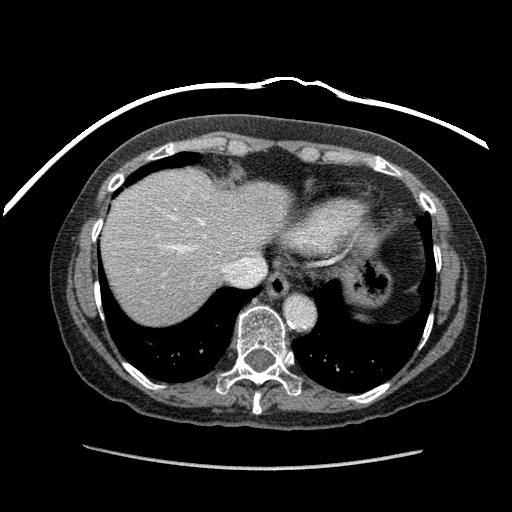
512x512 px. Liver. CT. Liver: <bbox>103, 168, 290, 326</bbox>.